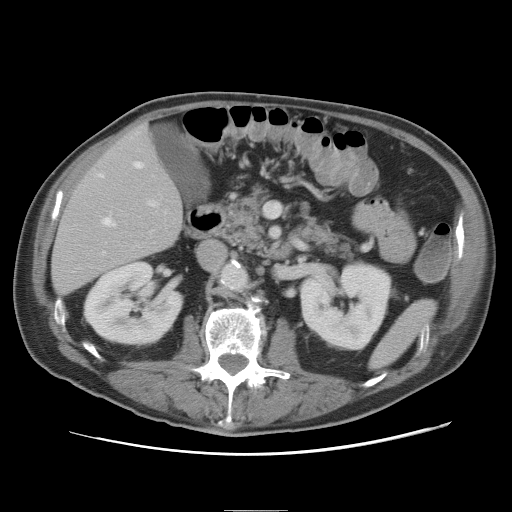

CT image | Liver

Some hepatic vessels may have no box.
hepatic_vessel:
  - x1=143, y1=126, x2=146, y2=129
  - x1=103, y1=218, x2=115, y2=226
  - x1=149, y1=201, x2=156, y2=206
  - x1=103, y1=253, x2=105, y2=254
  - x1=135, y1=163, x2=142, y2=168
  - x1=99, y1=174, x2=104, y2=177